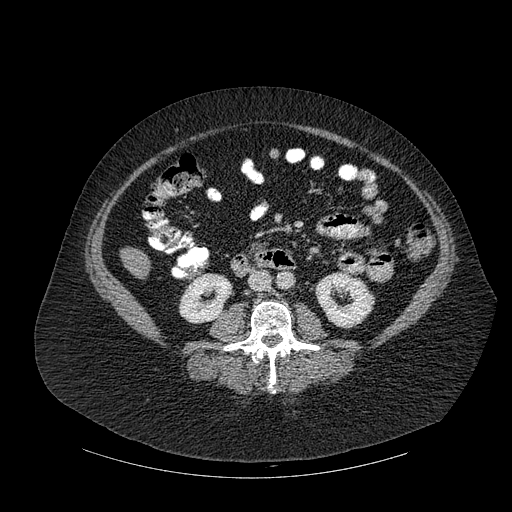
Computed tomography
bone: bbox=[224, 302, 319, 388] | liver: bbox=[121, 247, 150, 279] | kidney: bbox=[180, 274, 231, 322]; bbox=[316, 273, 372, 327]